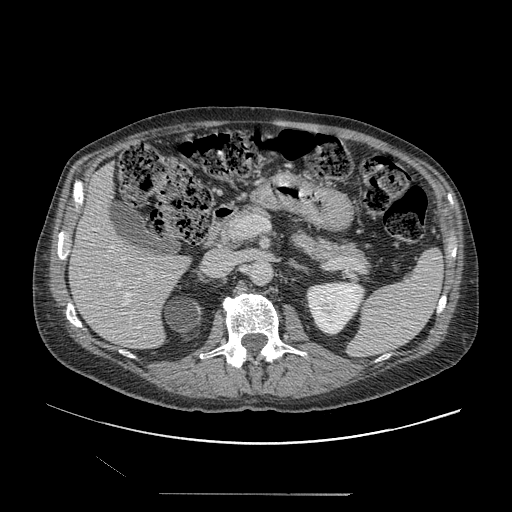 CT slice.
Pancreas: <box>232,206,270,221</box>, <box>288,230,366,263</box>.